CT scan slice | 512x512 | Slice 395 of 685

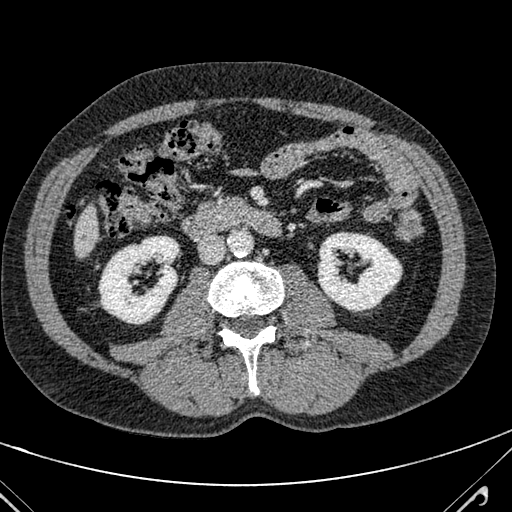

liver:
  - bbox=[74, 205, 97, 255]